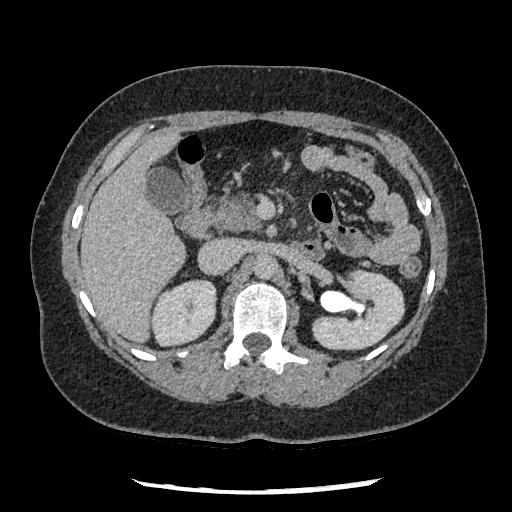

CT scan slice.
The pancreas is bounded by x1=214 y1=193 x2=260 y2=231.